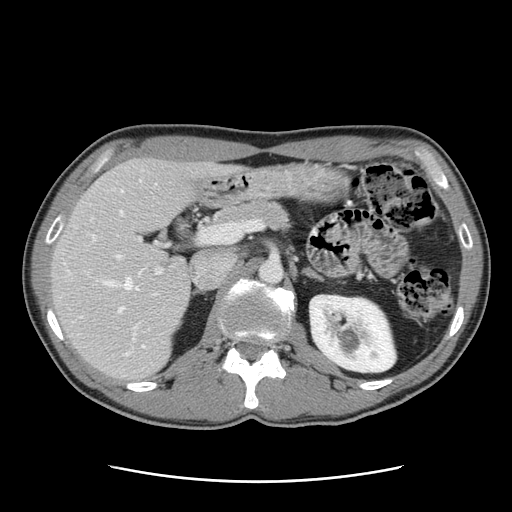
Abdomen | CT scan slice

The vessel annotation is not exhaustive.
15 hepatic vessel regions are bounded by (138, 238, 140, 239), (131, 347, 132, 350), (132, 325, 137, 340), (122, 278, 137, 289), (139, 180, 141, 181), (102, 281, 115, 285), (118, 307, 123, 311), (138, 270, 142, 276), (141, 345, 144, 347), (120, 190, 122, 191), (123, 351, 130, 355), (155, 268, 161, 273), (92, 235, 95, 240), (117, 255, 121, 258), (120, 211, 122, 214).